FLAIR magnetic resonance.
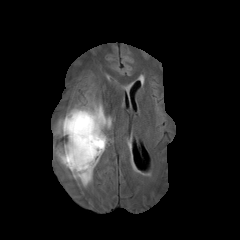
T1-weighted MR.
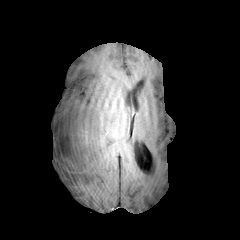
Post-contrast T1-weighted MR image.
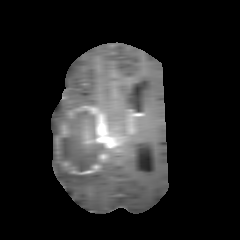
T2-weighted MRI.
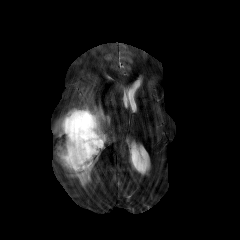
<segmentation>
  <enhancing_tumor>{"x1": 69, "y1": 106, "x2": 113, "y2": 161}, {"x1": 72, "y1": 164, "x2": 100, "y2": 174}</enhancing_tumor>
  <non-enhancing_tumor_core>{"x1": 56, "y1": 111, "x2": 104, "y2": 172}</non-enhancing_tumor_core>
  <edema>{"x1": 53, "y1": 92, "x2": 102, "y2": 138}, {"x1": 53, "y1": 145, "x2": 92, "y2": 187}</edema>
</segmentation>